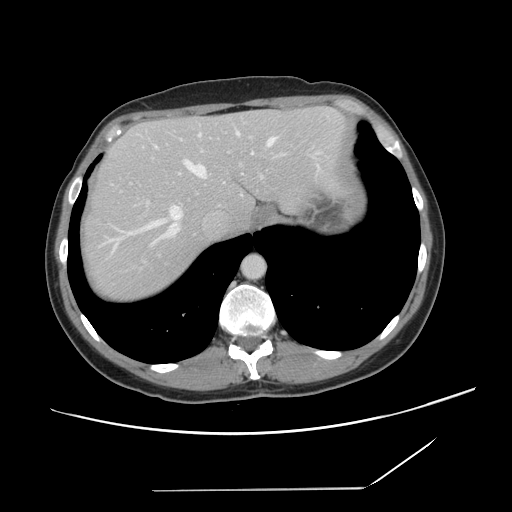 CT image

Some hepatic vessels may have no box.
Findings:
- hepatic vessel (principal 15 of 17): region(313, 151, 321, 160); region(152, 206, 181, 244); region(237, 131, 238, 135); region(121, 231, 132, 235); region(278, 153, 283, 155); region(101, 237, 119, 252); region(260, 175, 262, 177); region(198, 133, 200, 136); region(184, 160, 205, 177); region(316, 163, 320, 173); region(267, 137, 275, 145); region(146, 201, 149, 205); region(252, 152, 253, 154); region(139, 220, 164, 230); region(154, 145, 157, 148)